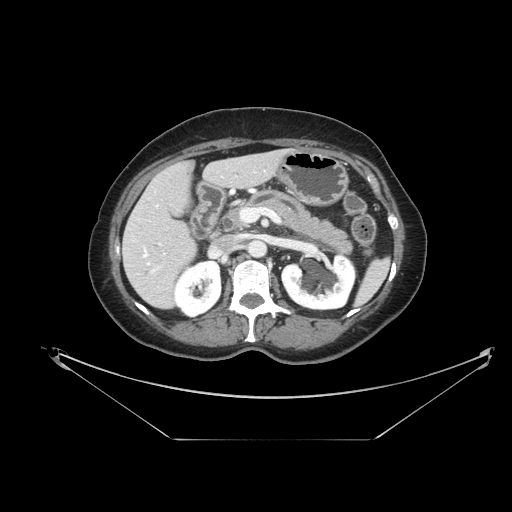 512x512 px, CT image
pancreas: 227, 189, 352, 255